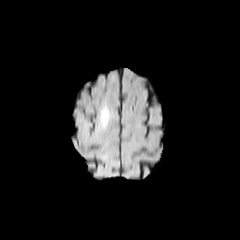
FLAIR MR.
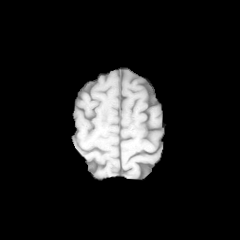
T1-weighted magnetic resonance.
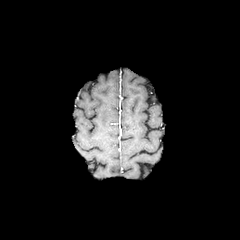
Post-contrast T1-weighted MRI.
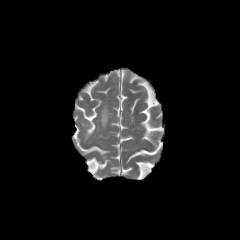
T2-weighted MR of the same slice.
Image size 240x240
The edema is at x1=101 y1=108 x2=108 y2=127.